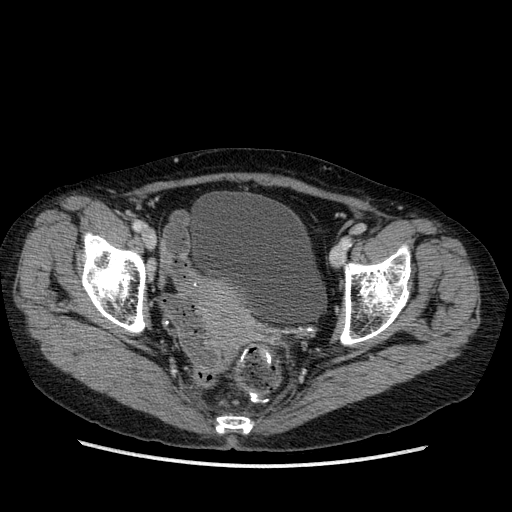

CT scan slice | Lower abdomen
{"urinary_bladder": ["<bbox>187, 190, 326, 324</bbox>"]}